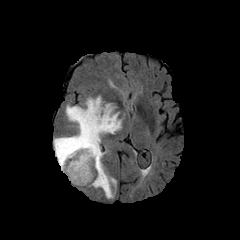
FLAIR MRI.
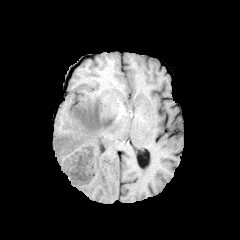
T1-weighted MR.
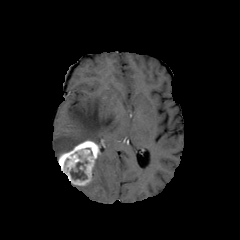
Post-contrast T1-weighted MR image of the same slice.
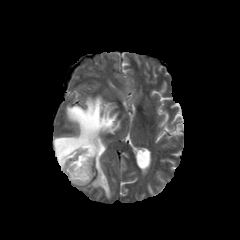
T2-weighted magnetic resonance.
Brain.
The non-enhancing tumor core is bounded by (70, 170, 86, 179). 2 edema regions are located at (89, 152, 116, 198), (53, 96, 121, 158). The enhancing tumor lies within (58, 140, 100, 186).